Abdomen, Computed tomography
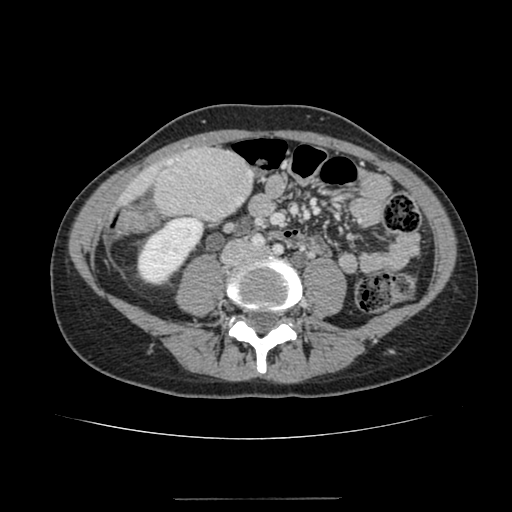

The hepatic lesion is at rect(154, 147, 252, 220). The liver is at rect(116, 156, 176, 207). The kidney is at rect(139, 218, 201, 281).